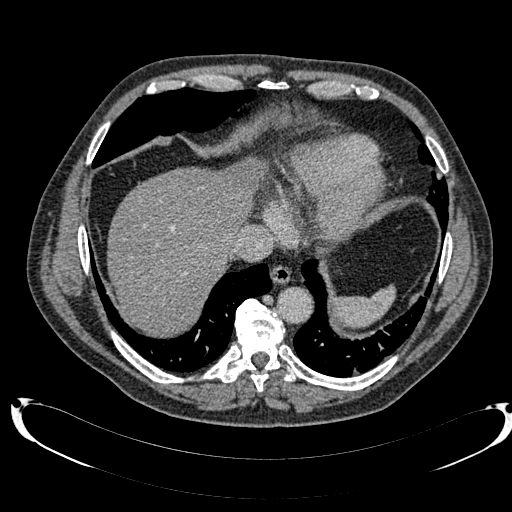

CT image | Abdomen
{
  "liver": [
    "x1=107, y1=156, x2=268, y2=335"
  ]
}